Slice 25 of 155
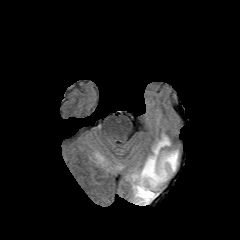
FLAIR magnetic resonance.
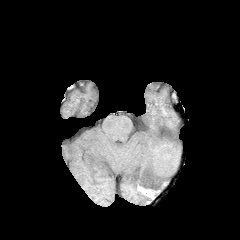
T1-weighted MR image of the same slice.
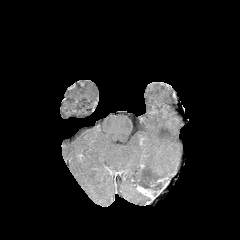
Post-contrast T1-weighted MR image.
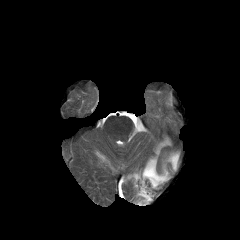
T2-weighted MR.
non-enhancing tumor core: (143,187,152,199) | edema: (128,135,179,204)